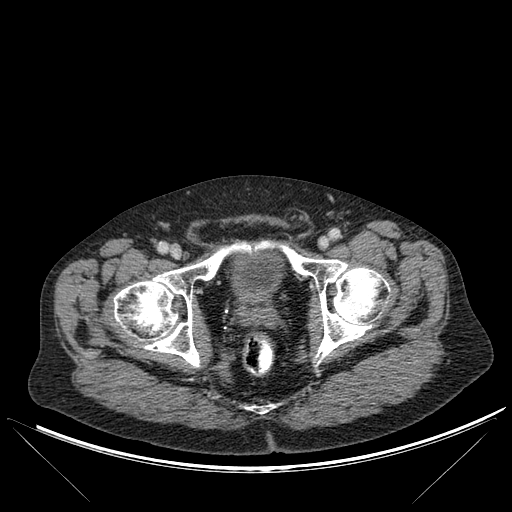

CT

3 bone regions are bounded by [114,241,276,366], [278,245,388,358], [250,404,274,413].